CT 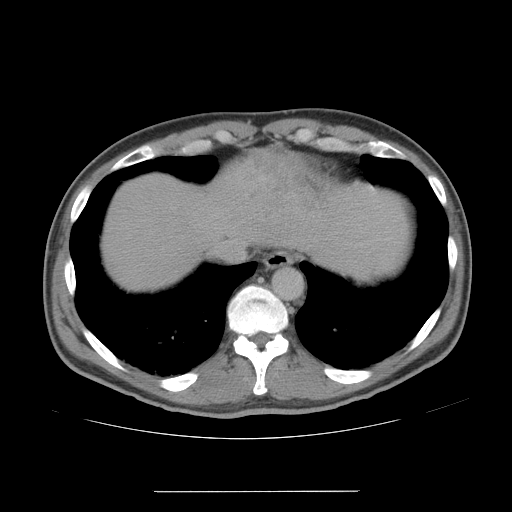

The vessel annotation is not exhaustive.
<segmentation>
  <hepatic_vessel>229, 252, 237, 258</hepatic_vessel>
  <liver_tumor>250, 150, 337, 211</liver_tumor>
</segmentation>